Liver | Slice 24 of 46 | CT

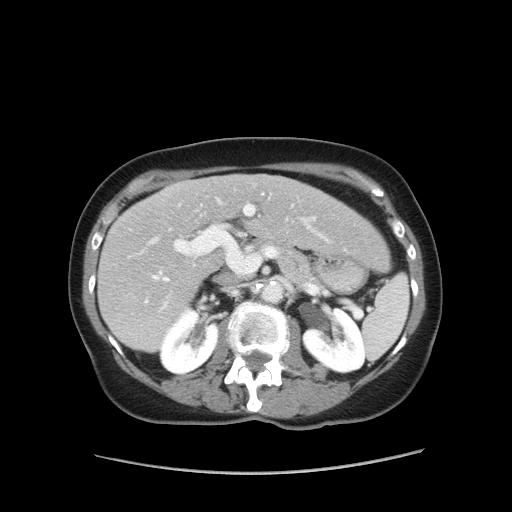

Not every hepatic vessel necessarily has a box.
Annotated regions:
• hepatic vessel (most prominent 15 of 16): (x1=162, y1=302, x2=166, y2=307), (x1=300, y1=216, x2=328, y2=241), (x1=201, y1=213, x2=204, y2=215), (x1=168, y1=293, x2=170, y2=295), (x1=148, y1=237, x2=158, y2=245), (x1=166, y1=227, x2=172, y2=231), (x1=172, y1=223, x2=280, y2=276), (x1=242, y1=202, x2=255, y2=215), (x1=215, y1=196, x2=225, y2=205), (x1=153, y1=269, x2=167, y2=280), (x1=287, y1=272, x2=292, y2=275), (x1=290, y1=204, x2=292, y2=208), (x1=285, y1=217, x2=293, y2=221), (x1=136, y1=249, x2=144, y2=254), (x1=128, y1=255, x2=133, y2=257)